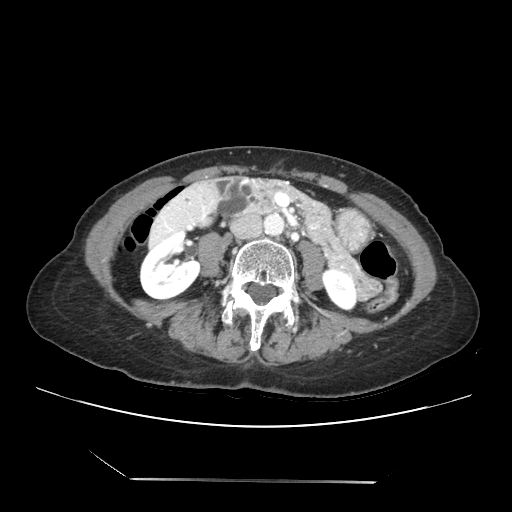

Image size 512x512, CT image
Findings:
* pancreas: <bbox>218, 176, 383, 301</bbox>